Slice 43 of 93. Computed tomography. Image size 512x512.
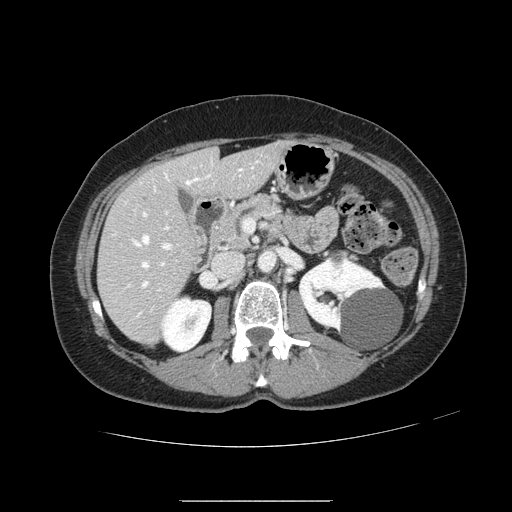
Pancreas = {"x1": 208, "y1": 193, "x2": 286, "y2": 263}.